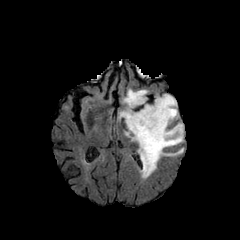
FLAIR magnetic resonance.
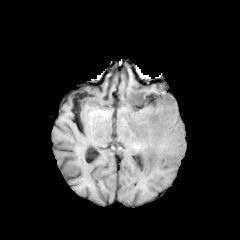
T1-weighted MR.
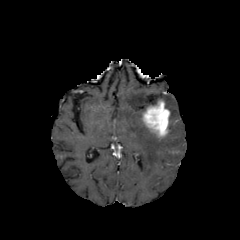
Post-contrast T1-weighted magnetic resonance of the same slice.
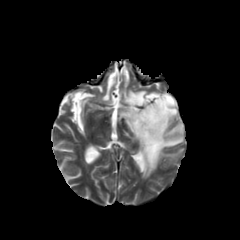
T2-weighted MR.
Annotated regions:
* edema: x1=117, y1=86, x2=184, y2=178
* enhancing tumor: x1=140, y1=98, x2=171, y2=139